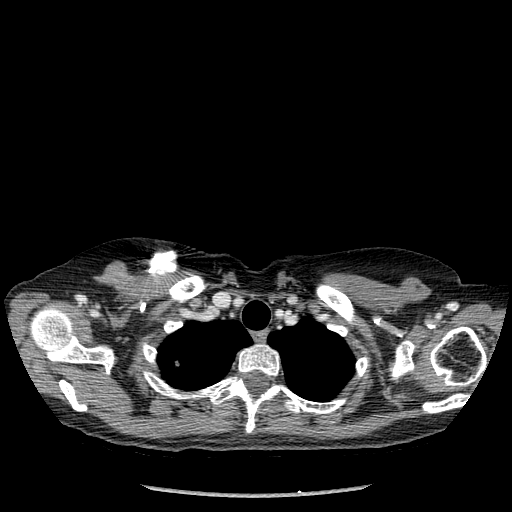

Chest. 512x512. CT image.
Bone: bounding box {"x1": 142, "y1": 343, "x2": 156, "y2": 363}, {"x1": 422, "y1": 393, "x2": 469, "y2": 413}, {"x1": 164, "y1": 320, "x2": 182, "y2": 333}, {"x1": 238, "y1": 344, "x2": 279, "y2": 375}, {"x1": 168, "y1": 275, "x2": 205, "y2": 302}, {"x1": 327, "y1": 322, "x2": 347, "y2": 336}, {"x1": 390, "y1": 341, "x2": 414, "y2": 379}, {"x1": 59, "y1": 380, "x2": 87, "y2": 411}, {"x1": 356, "y1": 356, "x2": 368, "y2": 376}, {"x1": 316, "y1": 285, "x2": 357, "y2": 324}, {"x1": 429, "y1": 326, "x2": 486, "y2": 387}, {"x1": 30, "y1": 305, "x2": 114, "y2": 374}, {"x1": 143, "y1": 371, "x2": 345, "y2": 432}.
Lung: bounding box {"x1": 157, "y1": 300, "x2": 270, "y2": 390}, {"x1": 268, "y1": 317, "x2": 354, "y2": 401}.